CT image. Slice index 29. Abdomen. 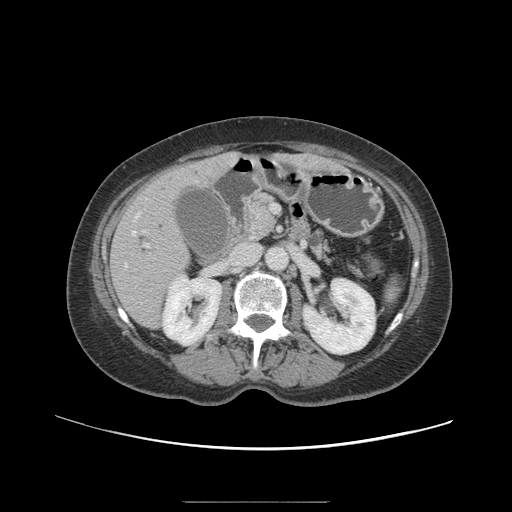
{"pancreas": ["[315, 245, 326, 256]", "[247, 194, 275, 241]"], "pancreatic_tumor": ["[256, 209, 274, 232]"]}